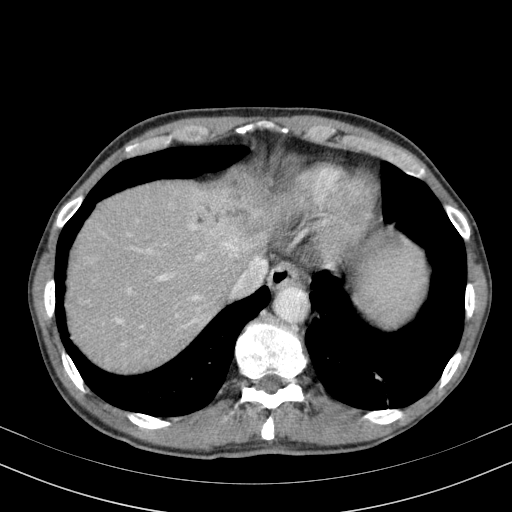
CT scan slice
{
  "liver": [
    "(66, 163, 270, 374)"
  ]
}